CT slice; Slice 38 of 97 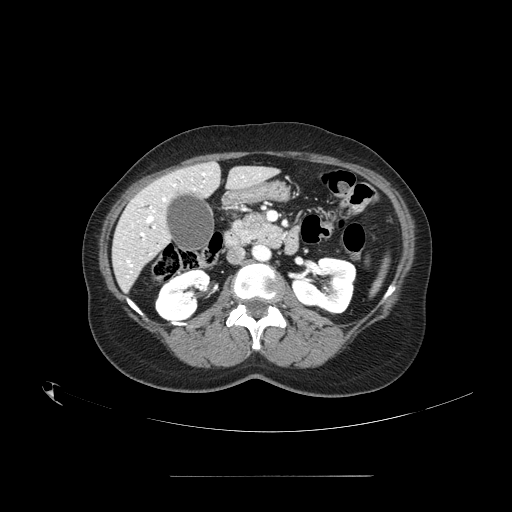
pancreatic_tumor:
  - box(245, 213, 265, 223)
pancreas:
  - box(233, 211, 282, 247)